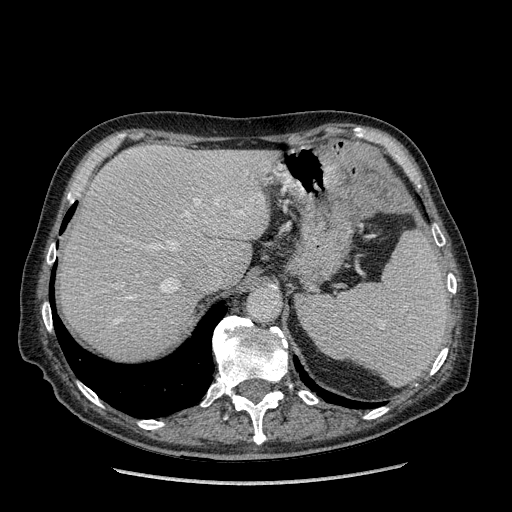

512x512 | CT slice
liver: {"x1": 60, "y1": 145, "x2": 276, "y2": 361}